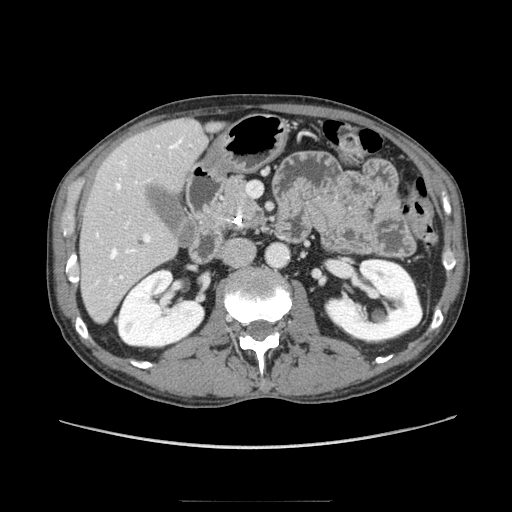
CT slice
pancreas:
  - [x1=206, y1=177, x2=263, y2=228]
pancreatic_tumor:
  - [x1=226, y1=181, x2=245, y2=208]